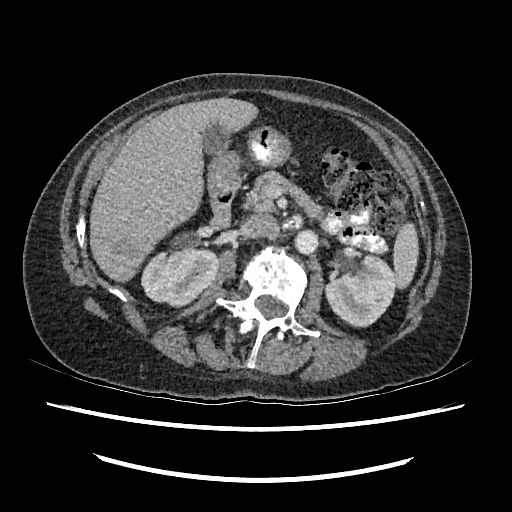 CT scan slice. Abdomen. Image size 512x512.
<segmentation>
  <liver>l=90, t=98, r=256, b=281</liver>
  <kidney>l=142, t=249, r=218, b=305; l=326, t=256, r=396, b=325</kidney>
  <liver_lesion>l=114, t=241, r=135, b=257</liver_lesion>
</segmentation>